CT scan slice 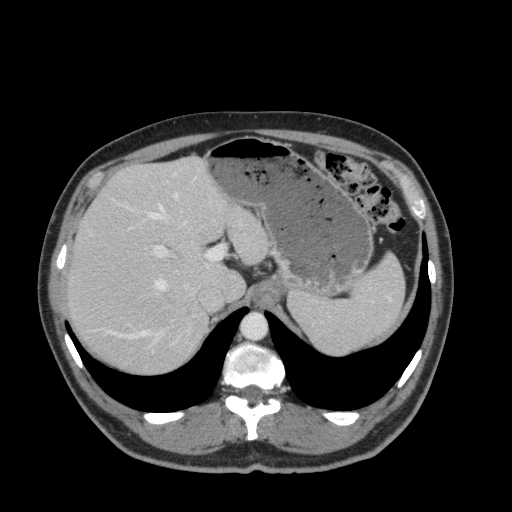

2 liver regions are located at (left=350, top=252, right=405, bottom=350), (left=67, top=157, right=269, bottom=372).